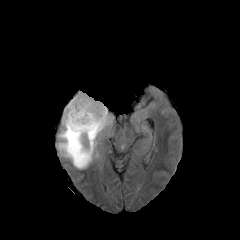
FLAIR MR image.
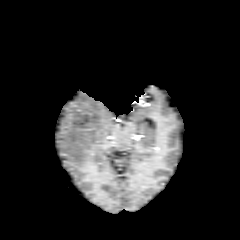
T1-weighted magnetic resonance.
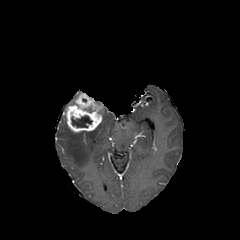
Same slice, post-contrast T1-weighted MR image.
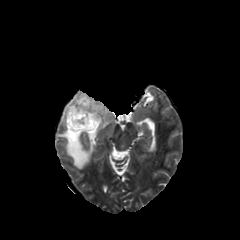
T2-weighted MRI.
Brain
edema: left=57, top=108, right=113, bottom=168 | enhancing tumor: left=63, top=91, right=105, bottom=132 | non-enhancing tumor core: left=71, top=115, right=92, bottom=127